Slice 81 of 155
FLAIR MR.
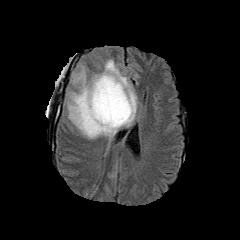
T1-weighted MRI.
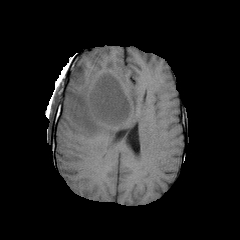
Post-contrast T1-weighted magnetic resonance.
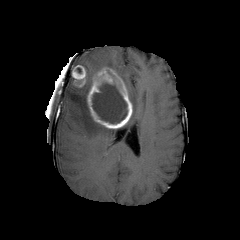
T2-weighted MRI.
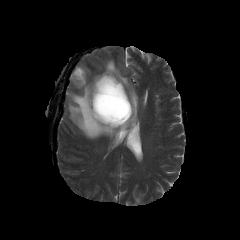
edema: box(65, 73, 119, 142); box(104, 59, 138, 127) | enhancing tumor: box(71, 65, 87, 87); box(87, 68, 132, 128) | non-enhancing tumor core: box(92, 83, 127, 123)